Computed tomography. Abdomen. 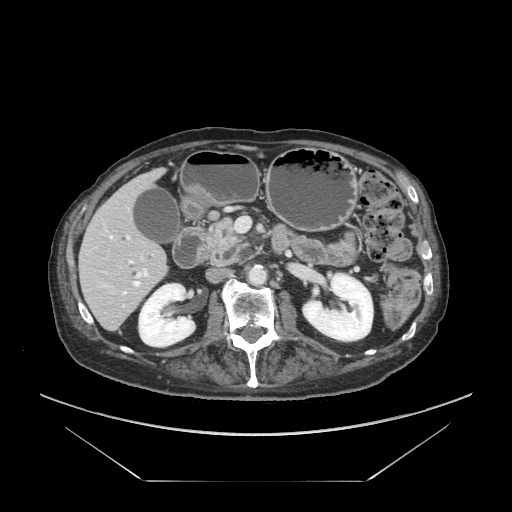

Pancreas: bounding box left=206, top=218, right=248, bottom=264.